FLAIR MRI.
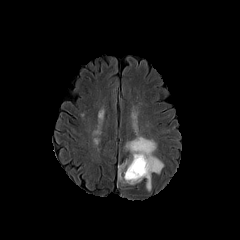
T1-weighted MR image.
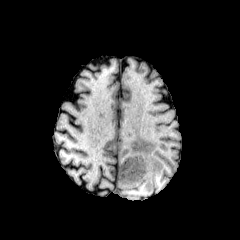
Post-contrast T1-weighted MR.
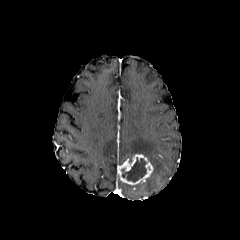
T2-weighted MRI.
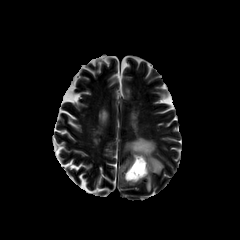
edema:
  - {"x1": 125, "y1": 136, "x2": 163, "y2": 173}
  - {"x1": 146, "y1": 178, "x2": 151, "y2": 191}
non-enhancing_tumor_core:
  - {"x1": 121, "y1": 158, "x2": 147, "y2": 182}
enhancing_tumor:
  - {"x1": 117, "y1": 153, "x2": 153, "y2": 185}